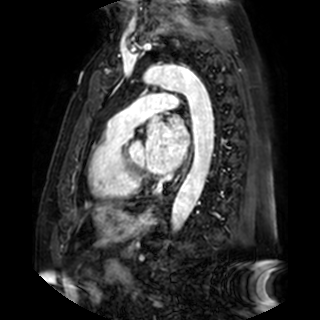 Image size 320x320. Magnetic resonance. Heart.
<segmentation>
  <left_atrium>[x1=146, y1=117, x2=189, y2=173]</left_atrium>
</segmentation>